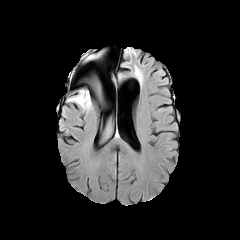
FLAIR MRI.
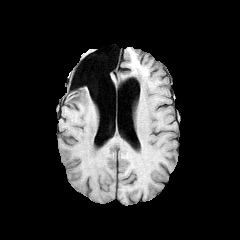
T1-weighted MR image of the same slice.
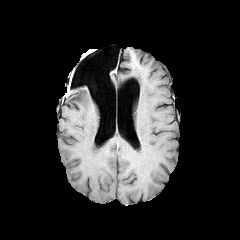
Post-contrast T1-weighted MR image.
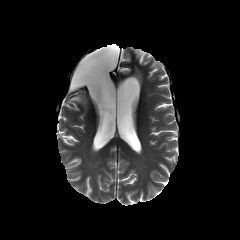
Same slice, T2-weighted MRI.
edema: {"x1": 68, "y1": 90, "x2": 92, "y2": 112}